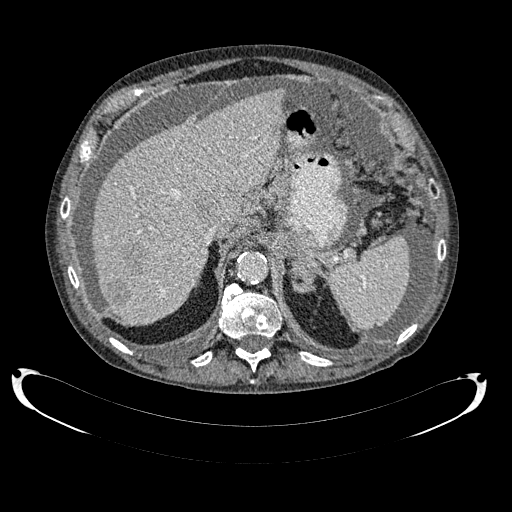
CT slice

{"liver": ["l=91, t=89, r=285, b=324"], "hepatic_lesion": ["l=122, t=243, r=142, b=271", "l=109, t=281, r=129, b=303", "l=192, t=197, r=212, b=221"]}